FLAIR magnetic resonance.
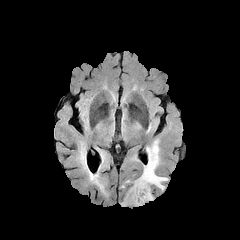
T1-weighted MR image.
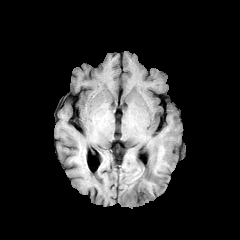
Post-contrast T1-weighted MR.
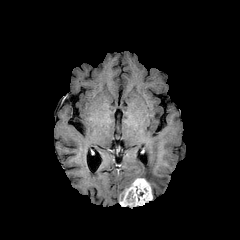
T2-weighted magnetic resonance.
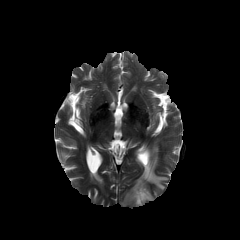
Brain; Image size 240x240
Enhancing tumor = 120 177 152 206.
Edema = 140 139 168 190.